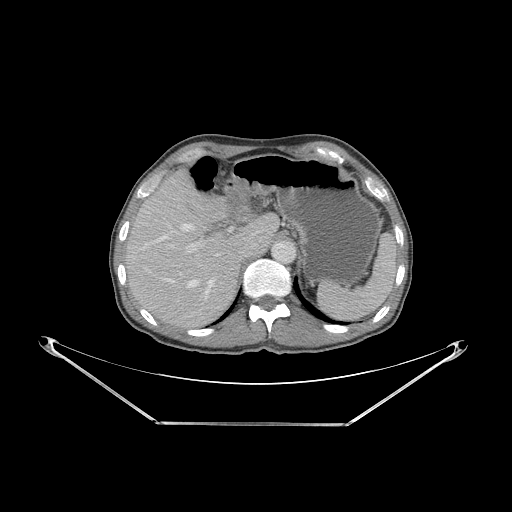
CT scan slice.

The liver appears at rect(126, 169, 278, 326). 11 bone regions appear at rect(119, 221, 128, 240); rect(188, 329, 212, 336); rect(138, 187, 149, 196); rect(395, 226, 402, 245); rect(373, 307, 388, 321); rect(324, 325, 347, 332); rect(371, 188, 386, 198); rect(244, 259, 290, 331); rect(396, 265, 404, 284); rect(141, 309, 156, 324); rect(118, 265, 125, 284). The liver lesion is bounded by rect(232, 196, 238, 208). 2 lung regions are bounded by rect(211, 288, 241, 324); rect(293, 276, 350, 324).